Abdomen | CT image

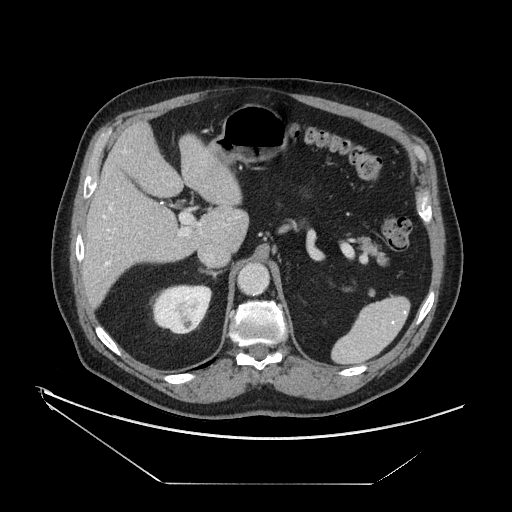

Findings:
* pancreas: {"x1": 358, "y1": 236, "x2": 386, "y2": 263}